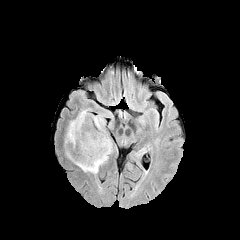
FLAIR MRI.
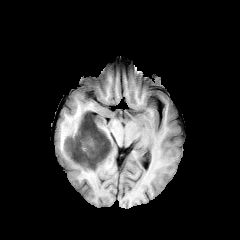
T1-weighted MR.
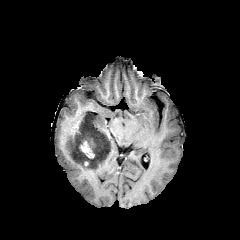
Post-contrast T1-weighted MR image.
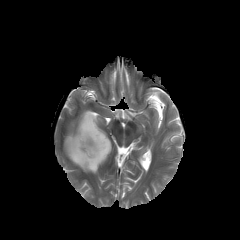
T2-weighted MR image.
Brain.
2 edema regions appear at 94,114,107,136; 64,108,113,173. The non-enhancing tumor core is located at 70,112,109,168. The enhancing tumor appears at 80,141,94,157.